Computed tomography, 512x512 px, Abdomen
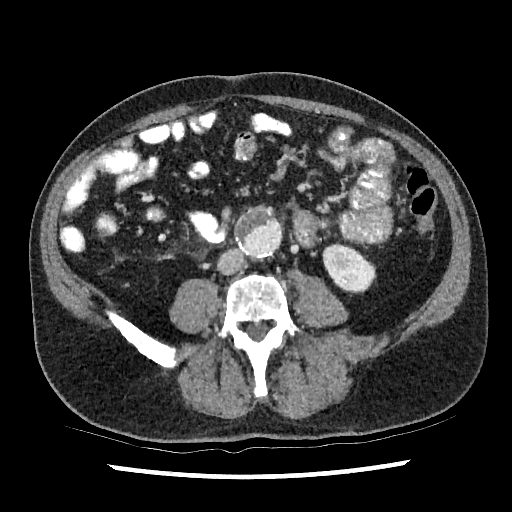 {
  "kidney": [
    "329:250:374:291"
  ]
}